FLAIR MRI.
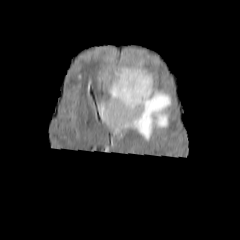
T1-weighted magnetic resonance.
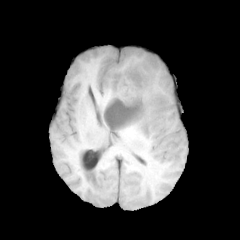
Post-contrast T1-weighted MRI.
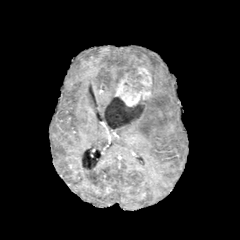
T2-weighted magnetic resonance.
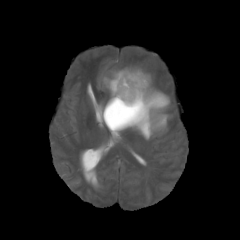
Head. 240x240.
Enhancing tumor: bounding box {"x1": 137, "y1": 67, "x2": 152, "y2": 88}, {"x1": 115, "y1": 74, "x2": 151, "y2": 105}.
Non-enhancing tumor core: bounding box {"x1": 115, "y1": 67, "x2": 152, "y2": 93}, {"x1": 104, "y1": 95, "x2": 143, "y2": 127}.
Edema: bounding box {"x1": 104, "y1": 63, "x2": 140, "y2": 97}, {"x1": 109, "y1": 83, "x2": 171, "y2": 138}.